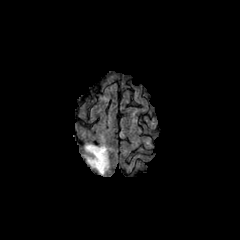
FLAIR MR.
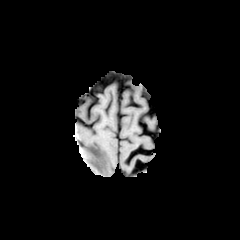
T1-weighted MR image.
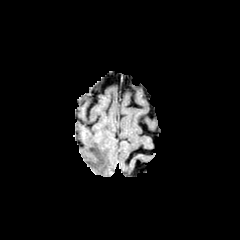
Same slice, post-contrast T1-weighted MR.
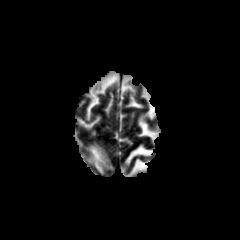
T2-weighted magnetic resonance.
The edema is located at left=85, top=144, right=110, bottom=174.